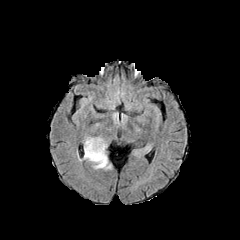
FLAIR magnetic resonance.
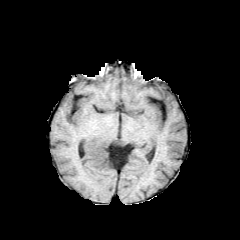
Same slice, T1-weighted MR image.
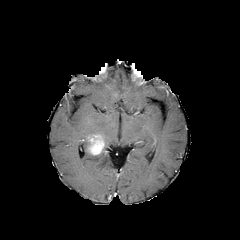
Same slice, post-contrast T1-weighted MR image.
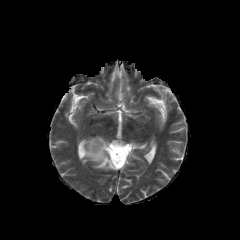
T2-weighted MR.
enhancing tumor: 82, 135, 107, 155 | edema: 79, 142, 112, 169